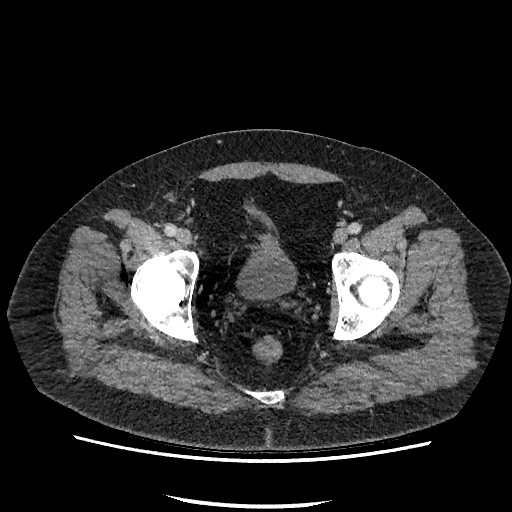

Computed tomography | Pelvis
urinary_bladder:
  - bbox(236, 203, 297, 300)